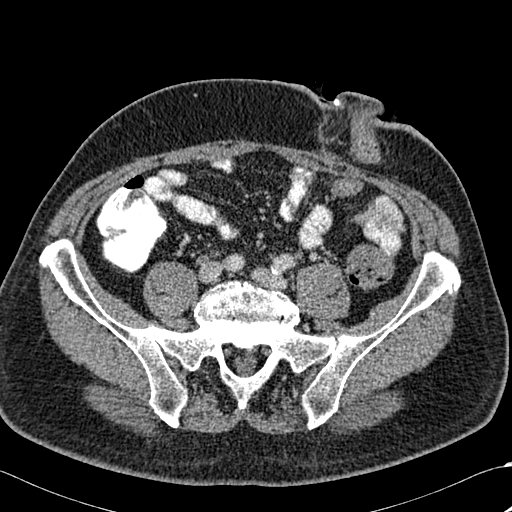 CT image
Bone = bbox=[40, 239, 460, 428].